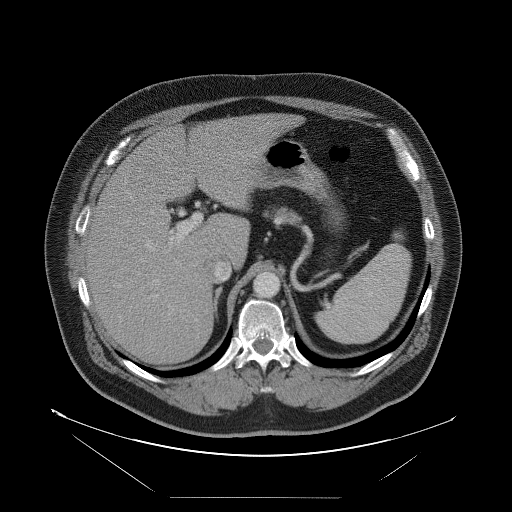

Abdomen; 512x512; Computed tomography
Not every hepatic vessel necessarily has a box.
hepatic vessel: [118,285,120,287], [141,258,145,261], [127,221,129,223], [228,182,229,183], [170,237,172,244], [154,279,160,283], [146,240,156,250], [149,294,157,298], [172,309,173,310]